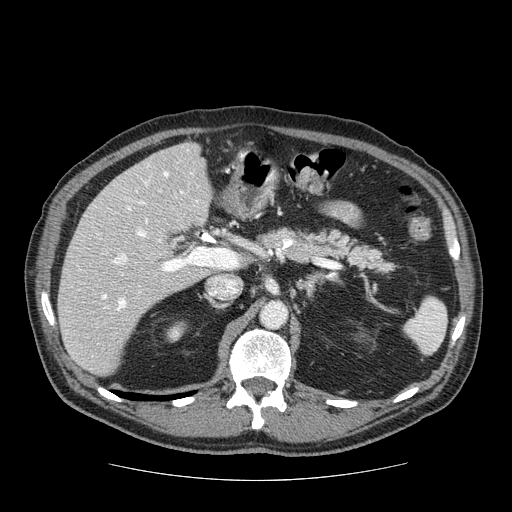 Computed tomography

Findings:
- pancreas: (x1=255, y1=227, x2=391, y2=274)